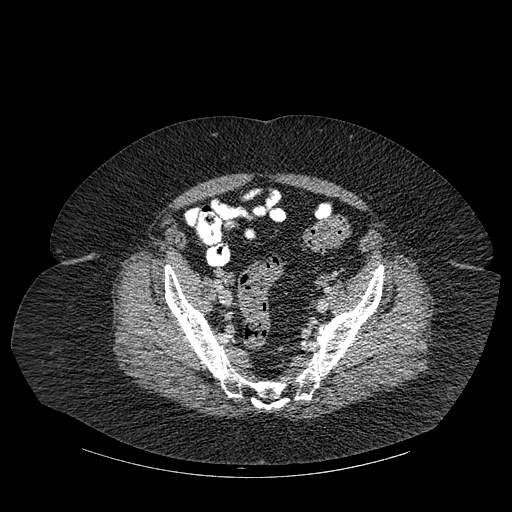
Image size 512x512, CT image
Bone — (165, 265, 289, 409), (220, 246, 229, 262), (295, 265, 383, 399).